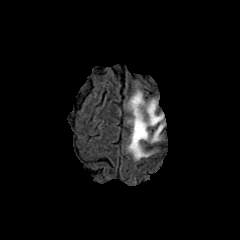
FLAIR MRI.
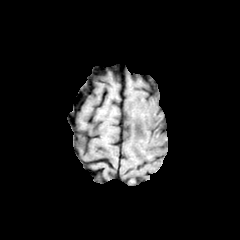
T1-weighted MR image.
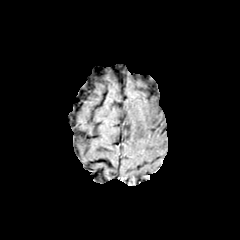
Post-contrast T1-weighted MR image of the same slice.
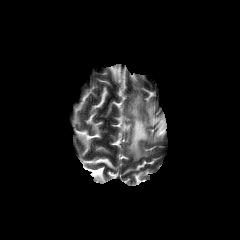
Same slice, T2-weighted MRI.
Head; 240x240
The edema lies within [127,90,165,160].